Field of view 500x500 mm, CT

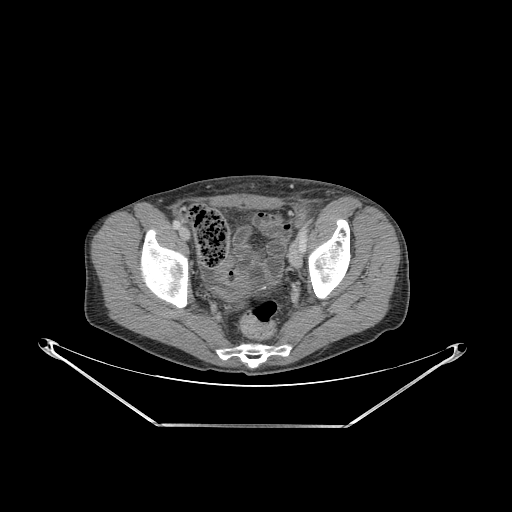
bone: (x1=308, y1=219, x2=350, y2=298), (x1=141, y1=230, x2=187, y2=307), (x1=216, y1=344, x2=291, y2=368)